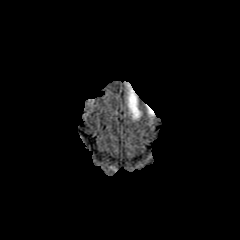
FLAIR MR image.
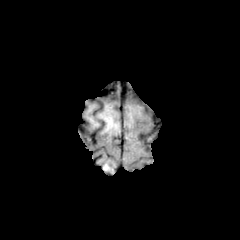
Same slice, T1-weighted MRI.
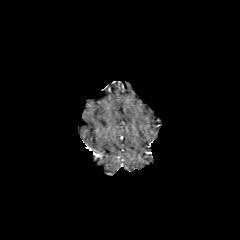
Same slice, post-contrast T1-weighted MR.
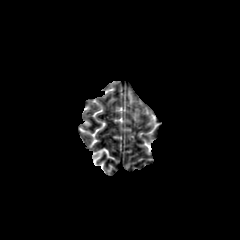
T2-weighted MR image of the same slice.
The edema lies within 129:90:139:117.